Slice index 74 | CT slice

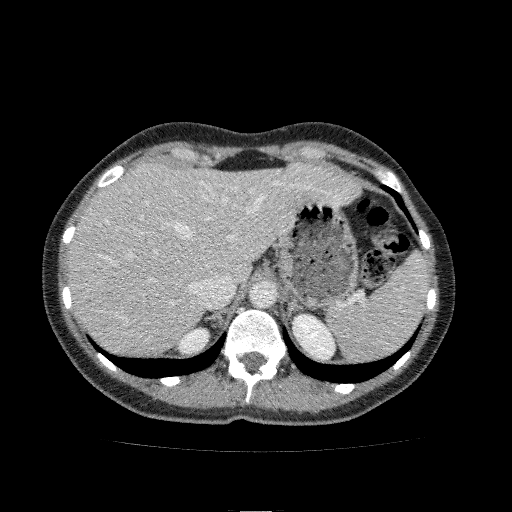 Liver at region(67, 160, 357, 352).
Kidney at region(293, 315, 334, 359); region(179, 329, 208, 353).